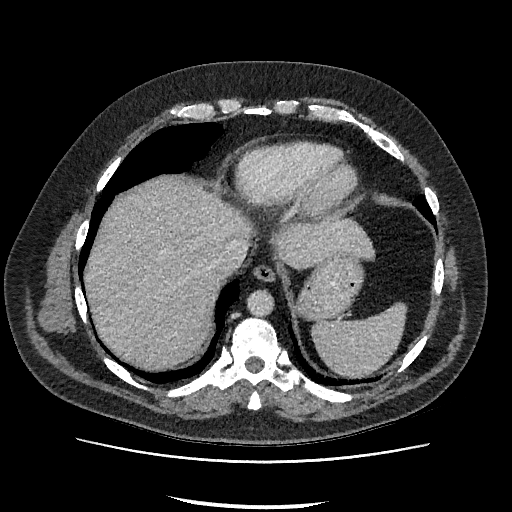 CT slice | 512x512
Liver = <box>278,220,374,268</box>, <box>86,180,252,365</box>.